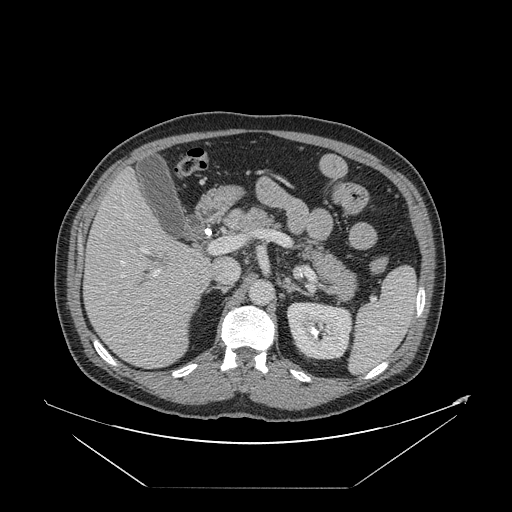 Computed tomography
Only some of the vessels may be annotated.
8 hepatic vessel regions are bounded by bbox=[142, 248, 147, 252]; bbox=[122, 275, 124, 277]; bbox=[210, 236, 236, 253]; bbox=[151, 269, 160, 276]; bbox=[219, 262, 237, 278]; bbox=[148, 334, 150, 340]; bbox=[126, 214, 128, 217]; bbox=[121, 261, 124, 265].